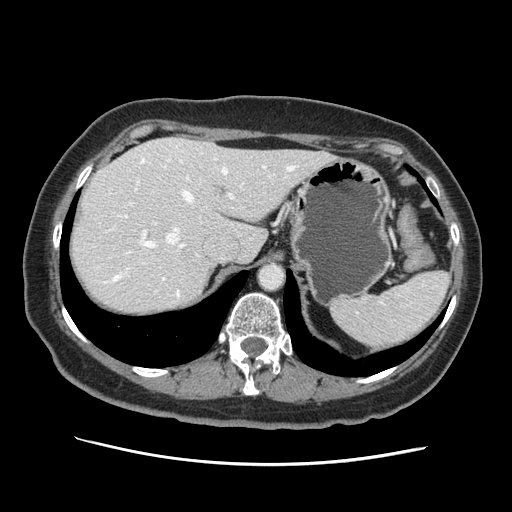

Image size 512x512. Abdomen. CT slice.
Segmented structures:
• spleen: bbox(331, 272, 449, 348)